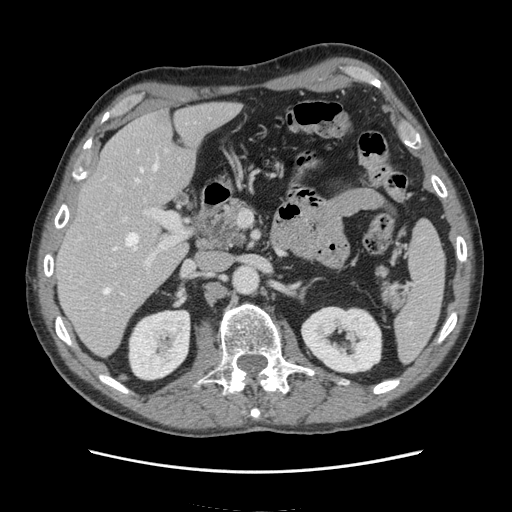 CT image
Segmented structures:
- spleen: (395,222,444,361)